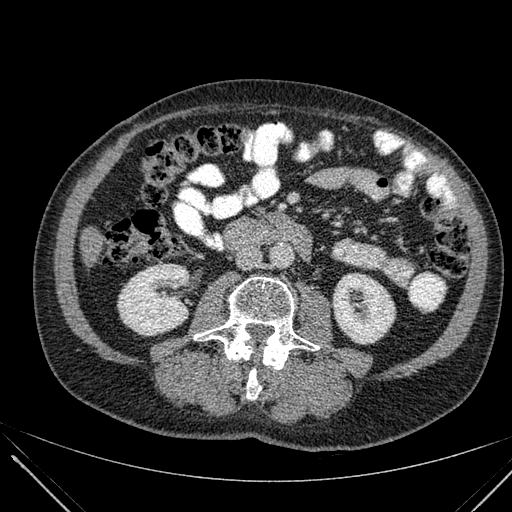 CT image
Kidney — left=333, top=274, right=394, bottom=343; left=118, top=264, right=188, bottom=335.
Liver — left=81, top=227, right=107, bottom=263.